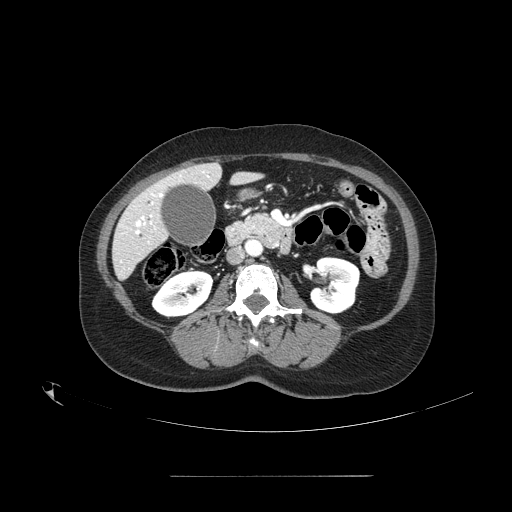 CT scan slice

{
  "pancreas": [
    "x1=241 y1=213 x2=281 y2=247"
  ]
}